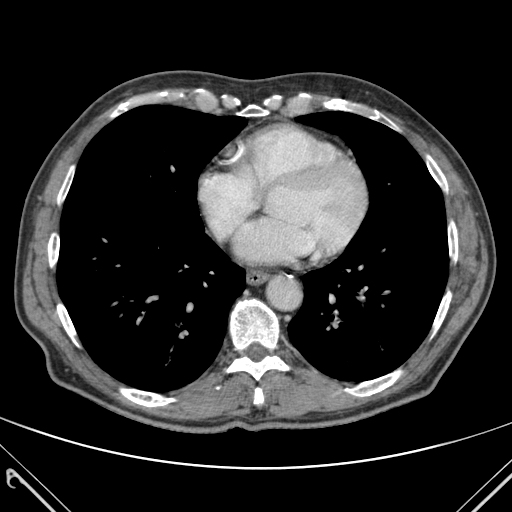

CT; 512x512; Thorax
{
  "bone": [
    "<bbox>111, 102, 129, 116</bbox>",
    "<bbox>57, 301, 77, 345</bbox>",
    "<bbox>345, 371, 400, 396</bbox>",
    "<bbox>227, 356, 288, 379</bbox>",
    "<bbox>57, 166, 73, 207</bbox>",
    "<bbox>48, 231, 59, 268</bbox>",
    "<bbox>433, 291, 450, 332</bbox>",
    "<bbox>448, 222, 457, 260</bbox>",
    "<bbox>427, 156, 447, 190</bbox>",
    "<bbox>324, 99, 395, 126</bbox>",
    "<bbox>237, 105, 268, 116</bbox>",
    "<bbox>230, 299, 278, 348</bbox>",
    "<bbox>254, 388, 263, 403</bbox>",
    "<bbox>121, 389, 174, 406</bbox>"
  ],
  "lung": [
    "<bbox>288, 111, 448, 380</bbox>",
    "<bbox>57, 105, 246, 391</bbox>"
  ]
}